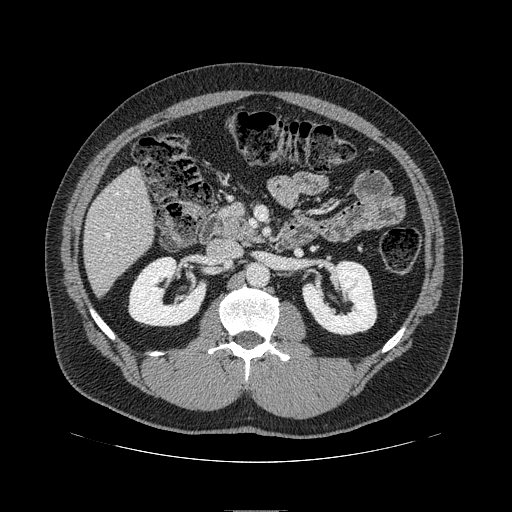 CT image
Pancreas: bounding box <bbox>223, 204, 252, 240</bbox>.